CT image. Slice index 302. 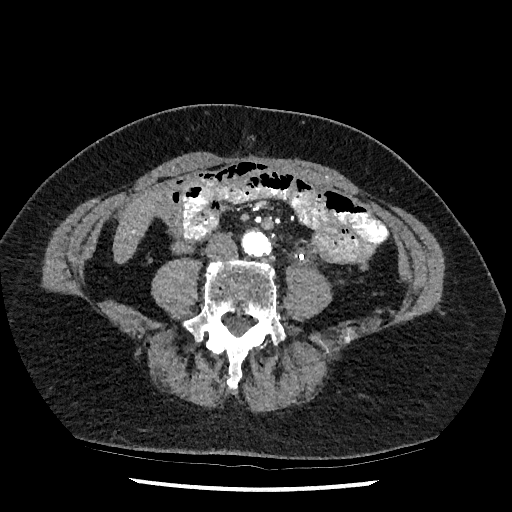

The liver appears at left=114, top=193, right=160, bottom=261.